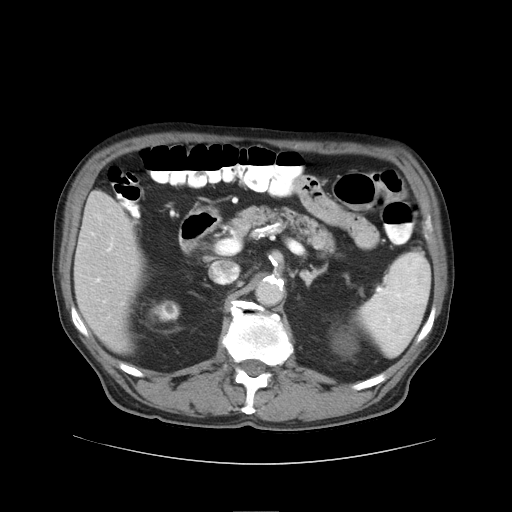
Abdomen; CT slice
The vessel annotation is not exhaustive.
{"hepatic_vessel": ["107 243 112 250"]}